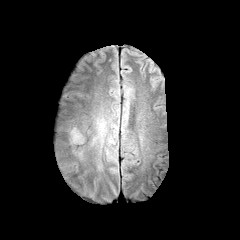
FLAIR MRI.
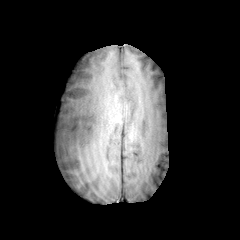
T1-weighted magnetic resonance.
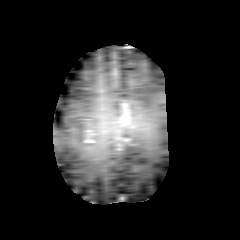
Same slice, post-contrast T1-weighted magnetic resonance.
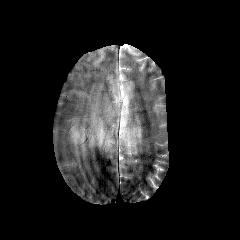
T2-weighted MR of the same slice.
240x240
The edema appears at [72, 128, 79, 141].